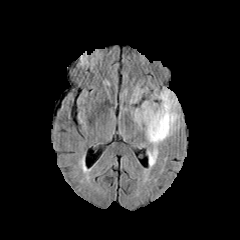
FLAIR MRI.
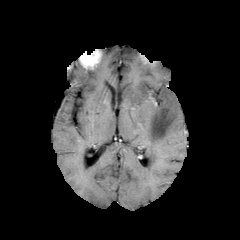
T1-weighted magnetic resonance.
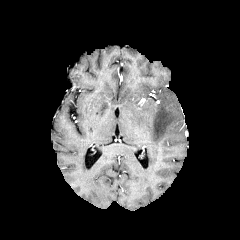
Post-contrast T1-weighted magnetic resonance.
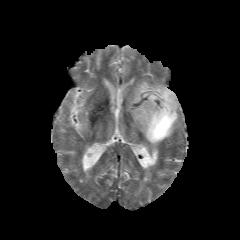
T2-weighted MR image of the same slice.
Head
2 edema regions are located at (132,84,148,101), (134,86,181,144).